Slice 65 of 110 | Magnetic resonance
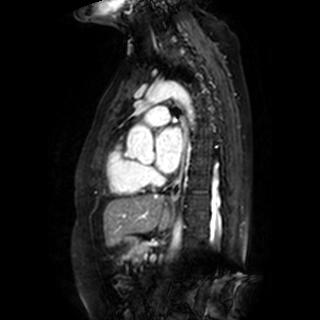

Left atrium at (156, 127, 182, 172).